Field of view 373 mm wide, 0.80 mm slice spacing. CT slice. 512x512. Slice 93/771.

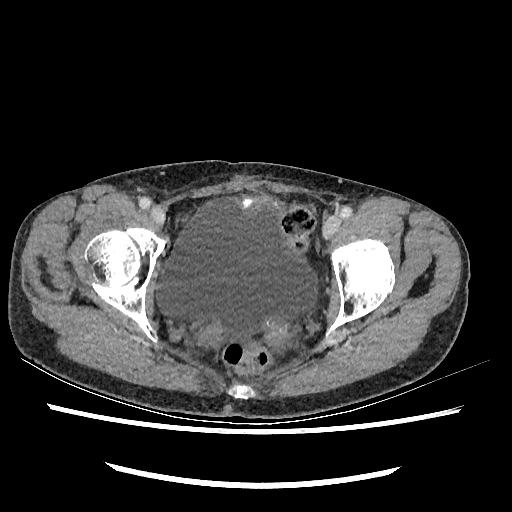 Annotated regions:
• urinary bladder: l=156, t=196, r=317, b=343